Magnetic resonance, Slice index 7 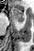

The anterior hippocampus lies within [11, 8, 25, 24].